Field of view 360 mm wide, 0.80 mm slice spacing. 512x512. CT slice. Slice 443/689.
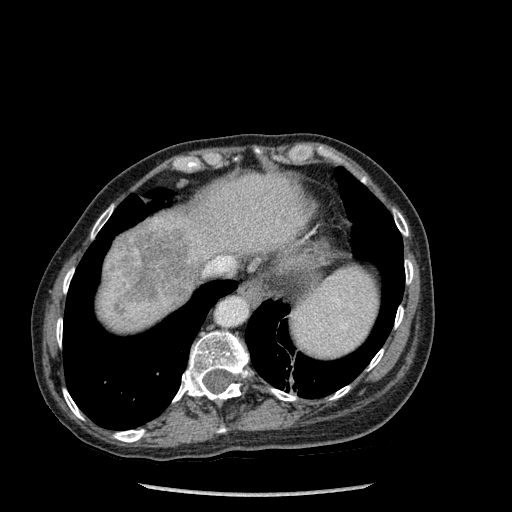 liver_lesion:
  - 125 230 189 301
lung:
  - 63 189 236 429
  - 245 168 404 398
liver:
  - 96 173 314 333
bone:
  - 404 260 413 284
  - 63 389 83 419
  - 114 429 144 442
  - 330 386 350 399
  - 63 268 74 293
  - 393 209 408 235
  - 91 205 113 238
  - 172 331 248 403
  - 395 306 403 328
  - 270 388 295 401
  - 367 349 383 370
  - 56 318 62 346